Slice index 95.
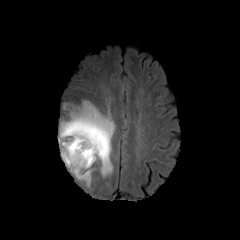
FLAIR MR.
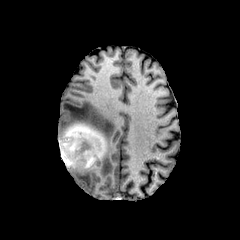
Same slice, T1-weighted MR image.
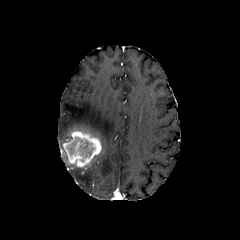
Post-contrast T1-weighted magnetic resonance of the same slice.
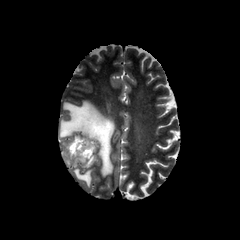
T2-weighted MR image of the same slice.
4 non-enhancing tumor core regions appear at (left=67, top=125, right=106, bottom=159), (left=65, top=137, right=94, bottom=158), (left=81, top=154, right=96, bottom=168), (left=61, top=144, right=79, bottom=168). The enhancing tumor is located at (left=67, top=132, right=100, bottom=167). 2 edema regions are bounded by (left=74, top=169, right=91, bottom=186), (left=60, top=101, right=115, bottom=175).